Pelvis, Computed tomography
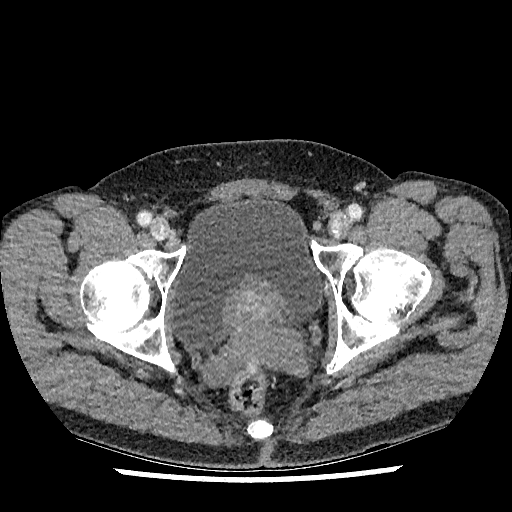

The urinary bladder appears at 171:198:323:350.